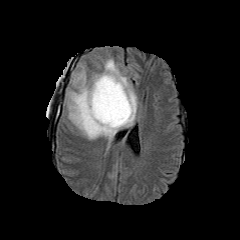
FLAIR MRI.
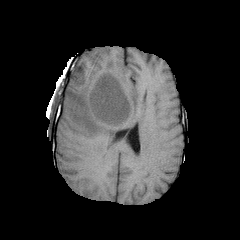
T1-weighted magnetic resonance of the same slice.
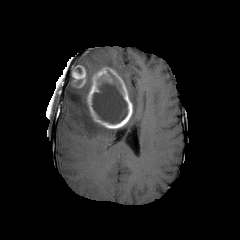
Post-contrast T1-weighted MR image.
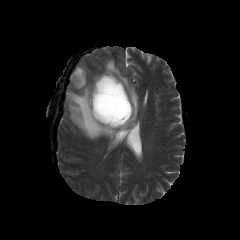
T2-weighted MR image of the same slice.
Annotated regions:
• edema: [65, 58, 137, 150]
• non-enhancing tumor core: [92, 82, 127, 123]
• enhancing tumor: [86, 67, 132, 128], [71, 65, 87, 87]